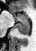
MRI slice

{
  "anterior_hippocampus": [
    "x1=13, y1=14, x2=28, y2=21"
  ],
  "posterior_hippocampus": [
    "x1=15, y1=22, x2=29, y2=36"
  ]
}